Field of view 400x400 mm, Slice 545 of 654, Image size 512x512, CT scan slice

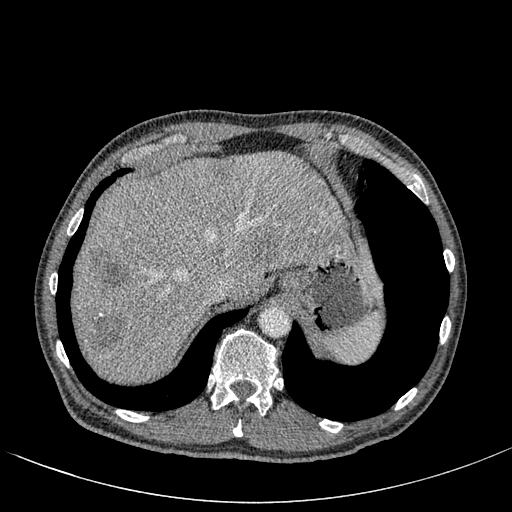

Annotated regions:
- liver: [75, 150, 353, 382]
- focal liver lesion: [251, 228, 281, 263], [89, 249, 129, 293], [288, 204, 305, 222], [81, 307, 126, 351], [212, 160, 231, 181]